Brain. Slice 52 of 155.
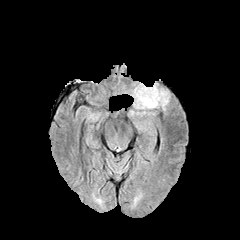
FLAIR magnetic resonance.
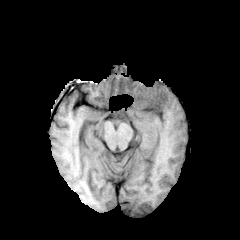
T1-weighted MR.
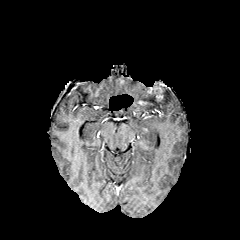
Post-contrast T1-weighted MR of the same slice.
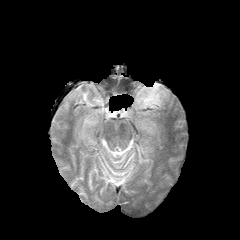
T2-weighted magnetic resonance of the same slice.
The enhancing tumor is located at region(147, 83, 163, 100). The non-enhancing tumor core appears at region(137, 91, 156, 104). 2 edema regions appear at region(135, 88, 168, 109); region(133, 85, 148, 97).